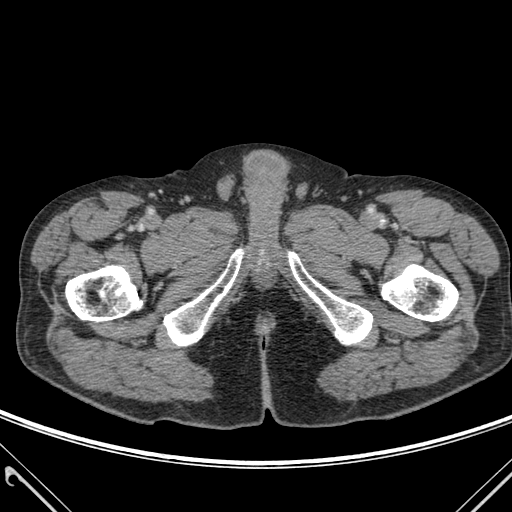 CT slice. 512x512. 4 bone regions appear at <box>65,266,142,321</box>, <box>288,252,372,344</box>, <box>381,264,458,321</box>, <box>163,249,242,345</box>.